Slice 141 of 155, 240x240 px
FLAIR MR.
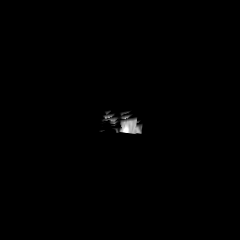
T1-weighted MR image.
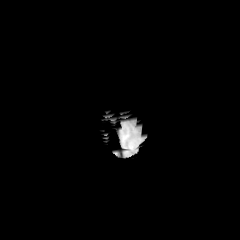
Post-contrast T1-weighted MR.
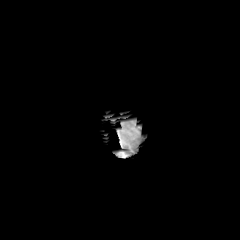
T2-weighted magnetic resonance.
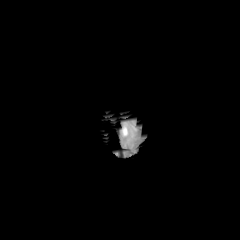
The edema lies within [x1=122, y1=123, x2=136, y2=135].